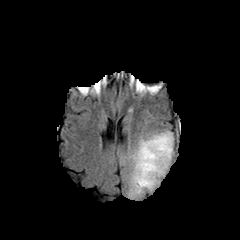
FLAIR magnetic resonance.
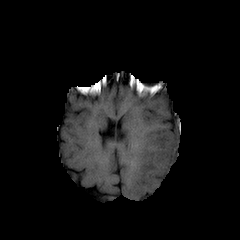
T1-weighted MR of the same slice.
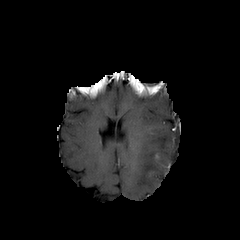
Post-contrast T1-weighted MR.
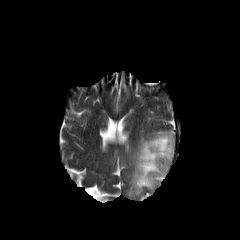
Same slice, T2-weighted MR image.
Brain. 240x240.
Edema = left=128, top=129, right=174, bottom=197.